FLAIR magnetic resonance.
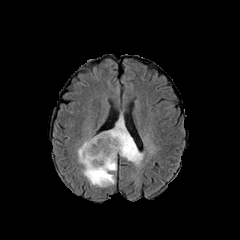
T1-weighted MR image.
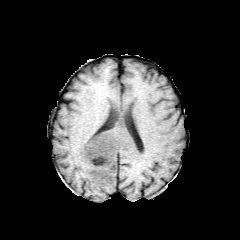
Post-contrast T1-weighted magnetic resonance.
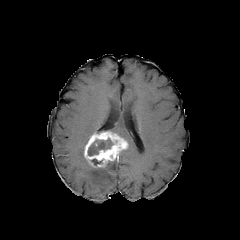
T2-weighted MR.
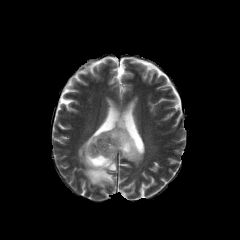
Image size 240x240.
Enhancing tumor: rect(83, 130, 129, 168).
Edema: rect(77, 136, 116, 187); rect(109, 111, 144, 166).
Non-enhancing tumor core: rect(88, 138, 110, 155).